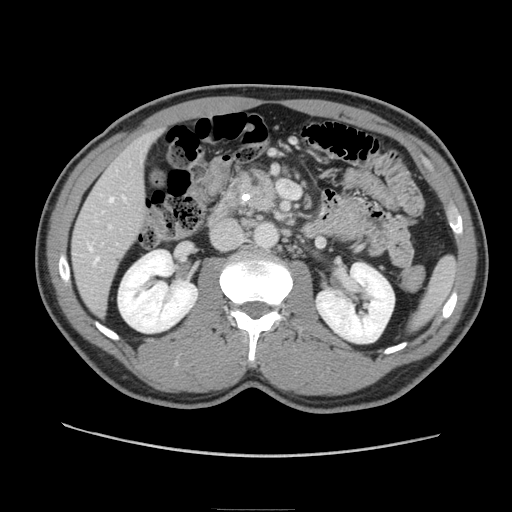 CT slice. Pancreatic tumor: bounding box 243,179,277,210.
Pancreas: bounding box 234,167,278,213.